Slice 104/260, 512x512, CT
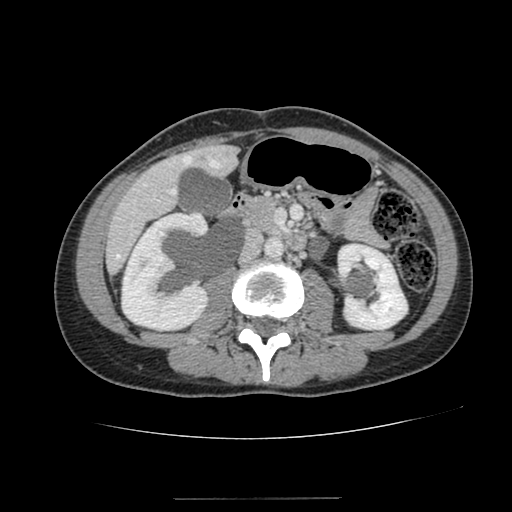 The liver appears at x1=106, y1=144, x2=238, y2=274. 2 kidney regions are bounded by x1=338, y1=244, x2=407, y2=329; x1=122, y1=213, x2=207, y2=329.